Computed tomography; Abdomen 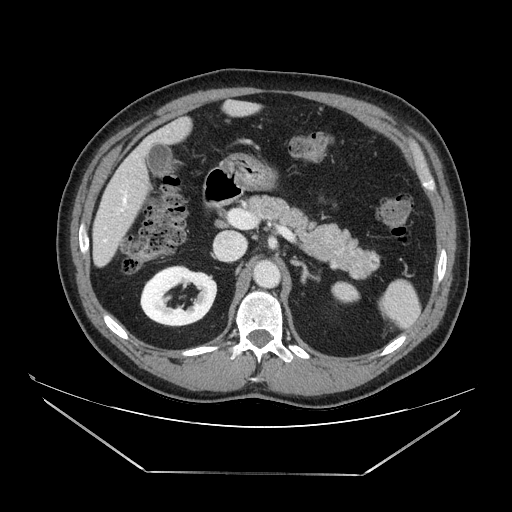
The pancreas lies within (243,195,379,279). The pancreatic tumor is located at (325,225,344,243).